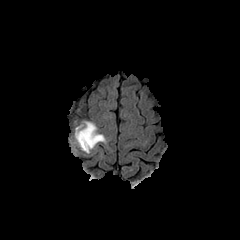
FLAIR MRI.
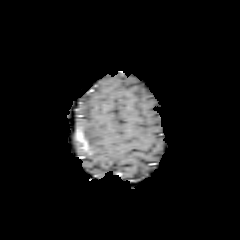
T1-weighted magnetic resonance.
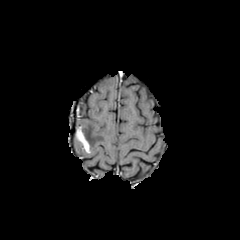
Post-contrast T1-weighted MR.
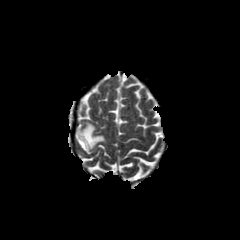
T2-weighted magnetic resonance.
enhancing_tumor:
  - (x1=76, y1=127, x2=90, y2=153)
non-enhancing_tumor_core:
  - (x1=82, y1=131, x2=91, y2=147)
edema:
  - (x1=74, y1=121, x2=105, y2=151)